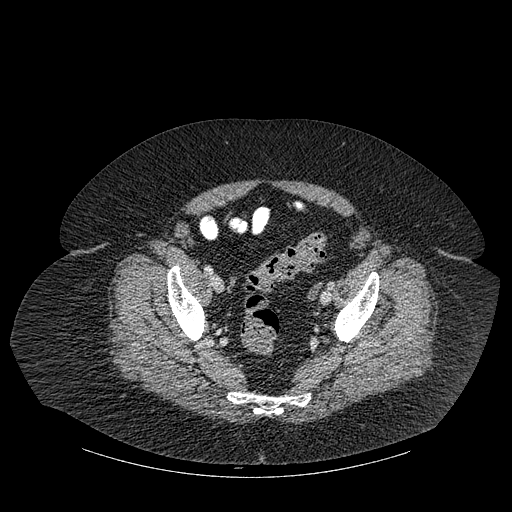 CT slice | Image size 512x512

3 bone regions appear at l=167, t=266, r=204, b=340; l=335, t=272, r=378, b=342; l=227, t=392, r=310, b=414.